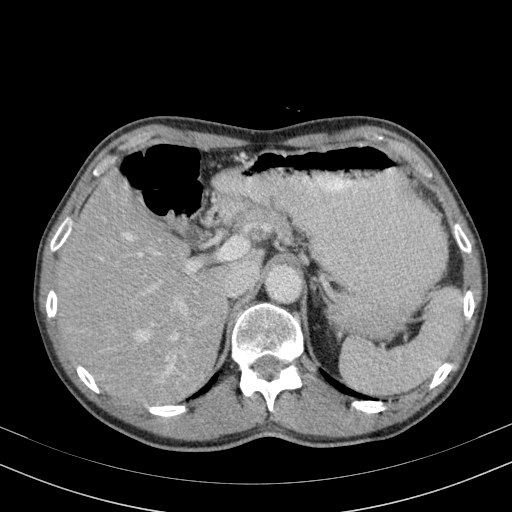

CT slice
Liver = region(58, 168, 264, 404).